CT scan slice | Lung | Slice index 98 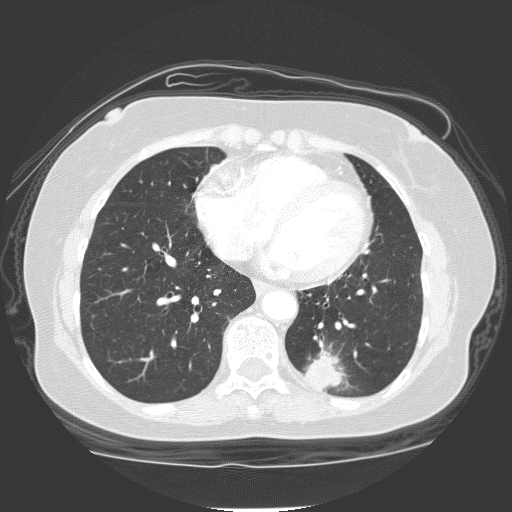 The lung tumor lies within [x1=305, y1=352, x2=343, y2=389].